FLAIR magnetic resonance.
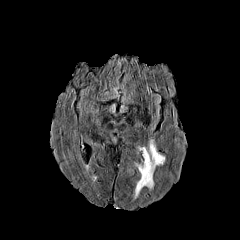
T1-weighted MR.
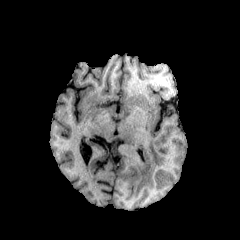
Post-contrast T1-weighted MRI.
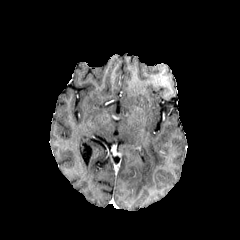
T2-weighted MRI.
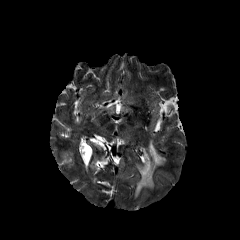
Brain.
{
  "edema": [
    "[133,139,165,199]"
  ]
}